Liver. Slice 515 of 654. CT image. 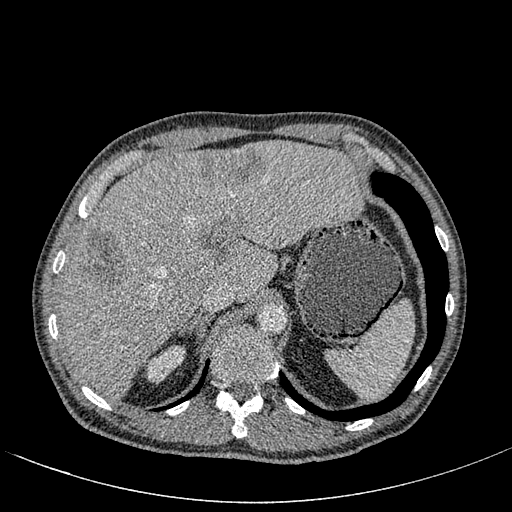

5 liver lesion regions are bounded by (left=170, top=162, right=177, bottom=170), (left=202, top=149, right=264, bottom=186), (left=94, top=325, right=102, bottom=334), (left=81, top=229, right=126, bottom=286), (left=198, top=220, right=240, bottom=263). The liver is bounded by (left=59, top=140, right=364, bottom=398). The kidney is at (left=146, top=345, right=185, bottom=382).